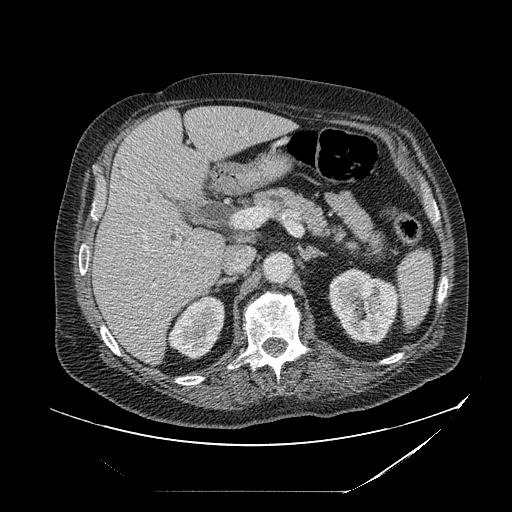 CT scan slice; Abdomen
pancreas:
  - box=[250, 187, 360, 255]